Slice 64 of 155; Head
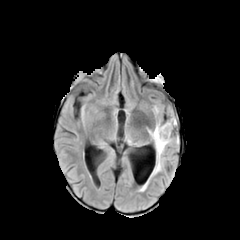
FLAIR MR image.
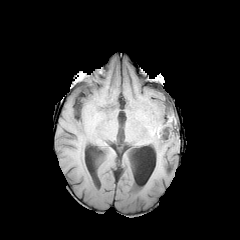
Same slice, T1-weighted MR.
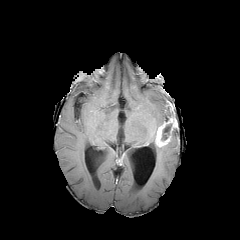
Post-contrast T1-weighted magnetic resonance.
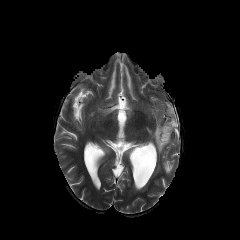
T2-weighted MR image of the same slice.
<segmentation>
  <non-enhancing_tumor_core>162, 122, 171, 139</non-enhancing_tumor_core>
  <edema>150, 130, 179, 178; 148, 118, 169, 147; 152, 106, 159, 120; 162, 106, 175, 117</edema>
  <enhancing_tumor>155, 122, 170, 146; 168, 118, 177, 127</enhancing_tumor>
</segmentation>